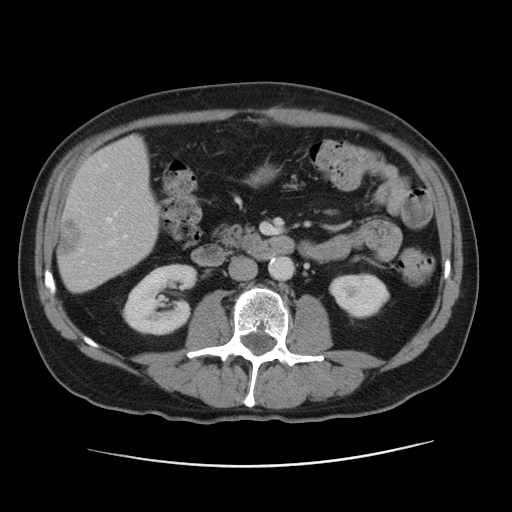
CT scan slice | 512x512 px
The liver is bounded by bbox=[59, 141, 154, 290]. The focal liver lesion appears at bbox=[58, 220, 80, 255]. 2 kidney regions are located at bbox=[329, 273, 389, 318]; bbox=[124, 265, 194, 333].